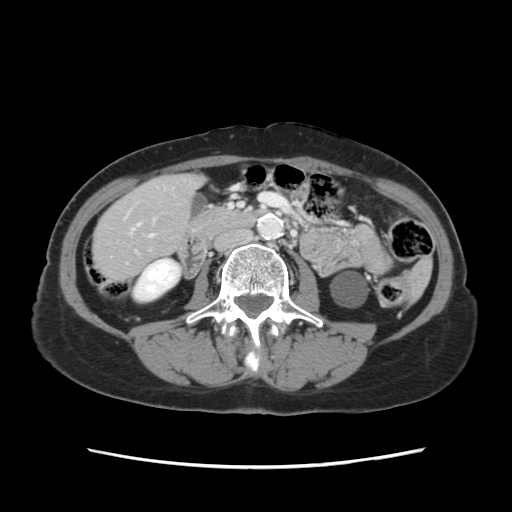
CT scan slice; Image size 512x512

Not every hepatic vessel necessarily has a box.
Annotated regions:
* hepatic vessel: box(149, 235, 152, 236); box(137, 224, 139, 225)